Computed tomography | 512x512 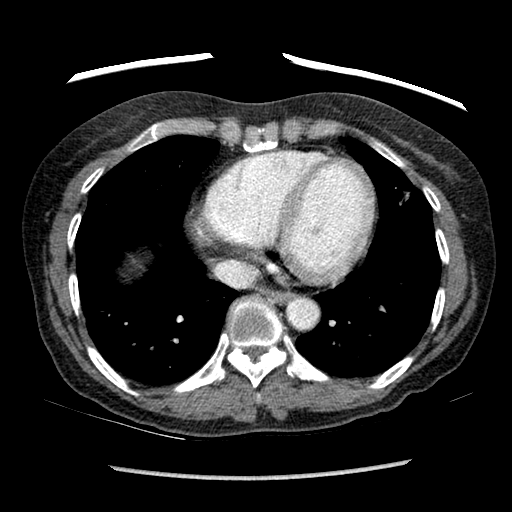
liver: (117, 238, 159, 279)